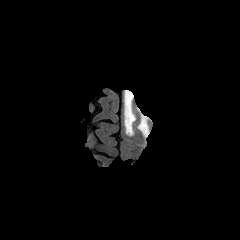
FLAIR MR image.
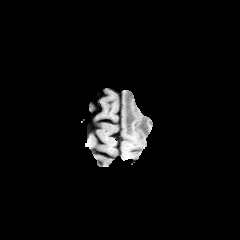
T1-weighted MRI of the same slice.
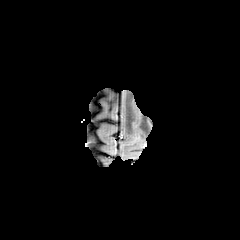
Same slice, post-contrast T1-weighted MRI.
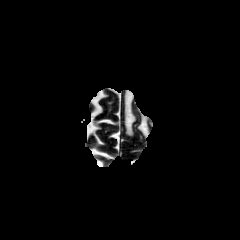
T2-weighted magnetic resonance of the same slice.
Image size 240x240
Edema: bounding box [123, 90, 152, 142].